Field of view 240 mm wide, 1.00 mm slice spacing, Image size 240x240
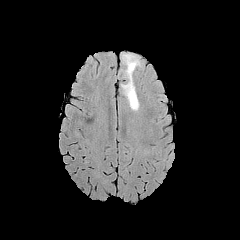
FLAIR MR image.
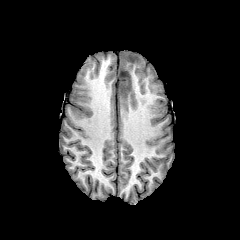
T1-weighted magnetic resonance.
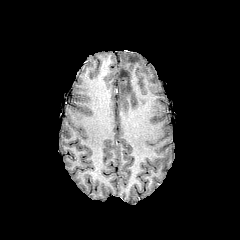
Post-contrast T1-weighted MR image of the same slice.
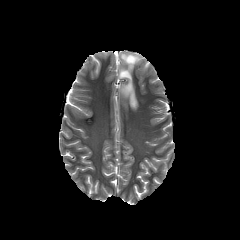
Same slice, T2-weighted MRI.
The edema is bounded by 119 52 142 109. The non-enhancing tumor core is bounded by 120 70 129 79.